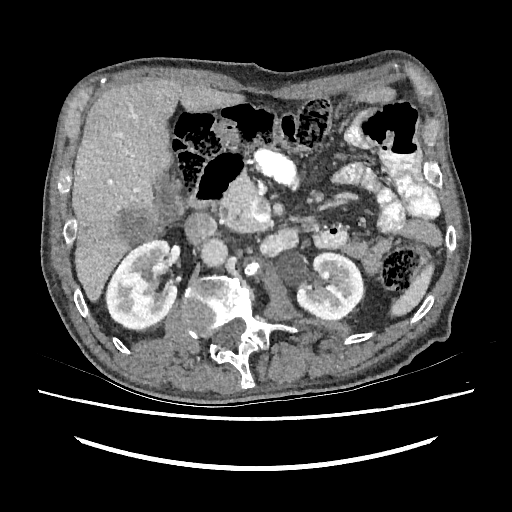 CT scan slice | Image size 512x512
Hepatic lesion — [112,207,160,243], [82,225,90,234].
Liver — [73,80,243,301].
Kidney — [297,253,362,319], [107,240,176,328].